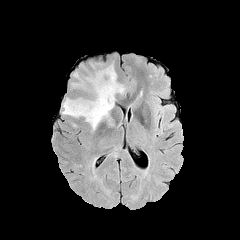
FLAIR MR image.
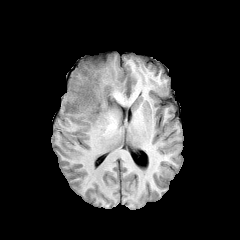
T1-weighted MR image of the same slice.
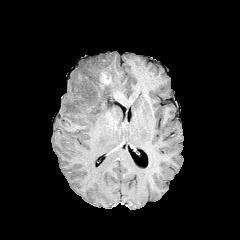
Same slice, post-contrast T1-weighted MR image.
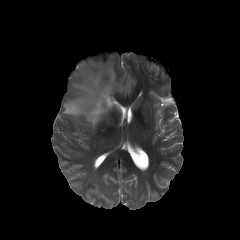
T2-weighted magnetic resonance.
Head
<segmentation>
  <non-enhancing_tumor_core>(left=99, top=72, right=112, bottom=88)</non-enhancing_tumor_core>
  <edema>(left=62, top=64, right=124, bottom=131)</edema>
</segmentation>